FLAIR MRI.
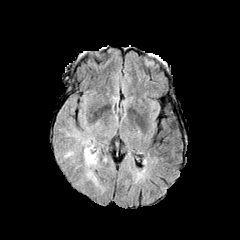
T1-weighted magnetic resonance.
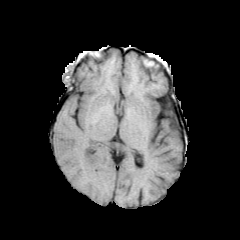
Post-contrast T1-weighted magnetic resonance.
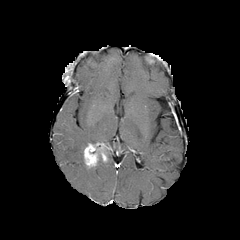
T2-weighted MR.
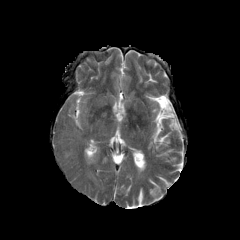
The enhancing tumor is located at l=84, t=144, r=96, b=166. The edema lies within l=72, t=121, r=103, b=190.